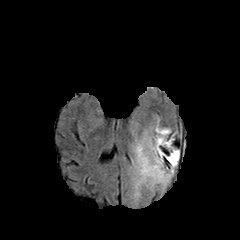
FLAIR MRI.
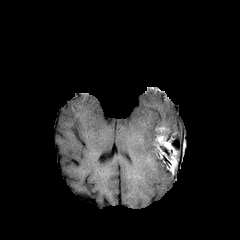
T1-weighted MR of the same slice.
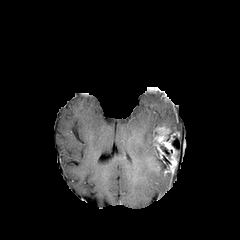
Post-contrast T1-weighted MRI of the same slice.
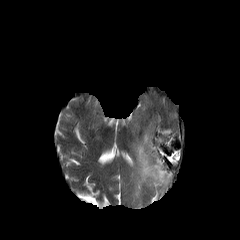
T2-weighted MRI.
Head
Findings:
* edema: box=[131, 119, 179, 199]
* enhancing tumor: box=[157, 130, 177, 174]